Image width 240 mm | Image size 240x240 | Head | Slice index 109
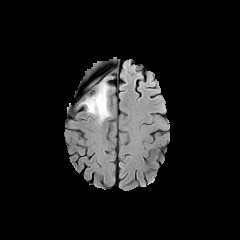
FLAIR magnetic resonance.
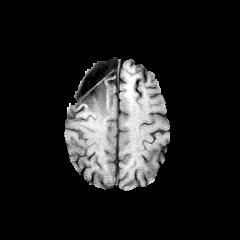
T1-weighted MR image.
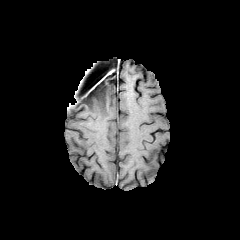
Post-contrast T1-weighted MR of the same slice.
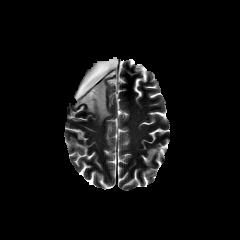
T2-weighted MRI.
The non-enhancing tumor core is bounded by left=82, top=82, right=104, bottom=103. The edema lies within left=80, top=76, right=111, bottom=123.